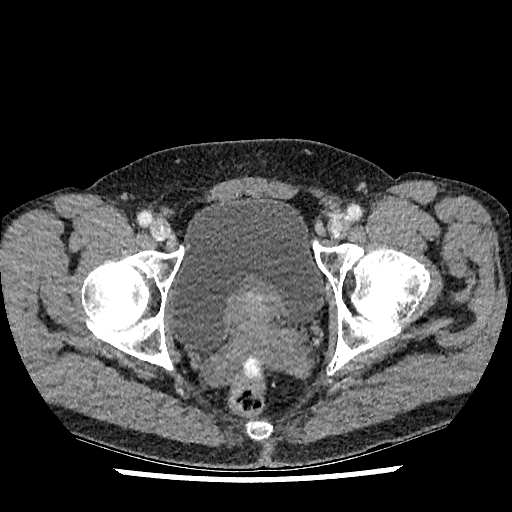 Image size 512x512; Lower abdomen; CT image
{"urinary_bladder": ["170 198 325 351"]}